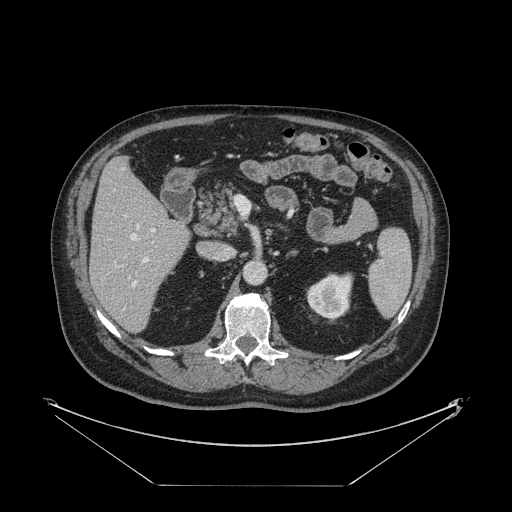

Computed tomography
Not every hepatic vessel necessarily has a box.
Segmented structures:
• hepatic vessel: 123:214:126:216, 128:276:129:277, 151:229:153:231, 142:258:146:261